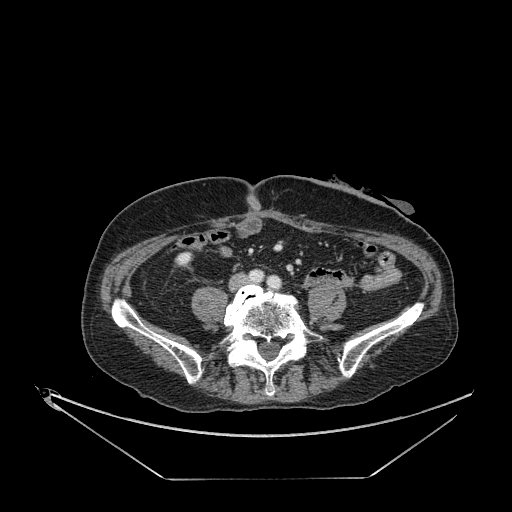
CT, Abdomen

The kidney appears at 176:252:190:264.